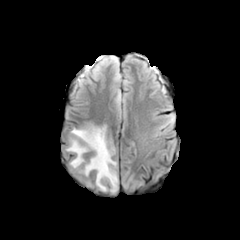
FLAIR MR.
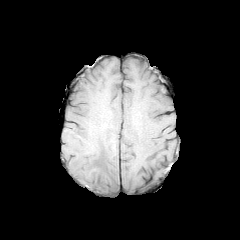
Same slice, T1-weighted MR image.
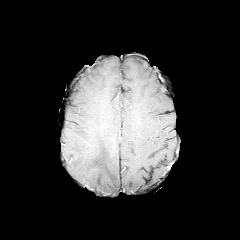
Same slice, post-contrast T1-weighted magnetic resonance.
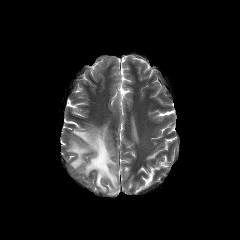
T2-weighted MR image of the same slice.
Head
The edema is bounded by box=[67, 125, 118, 193].